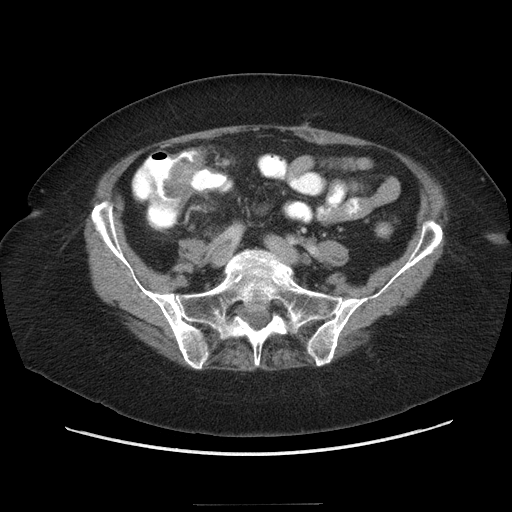 Computed tomography; 512x512

colon_tumor:
  - <box>162,154,202,205</box>